240x240 | Brain
FLAIR MR.
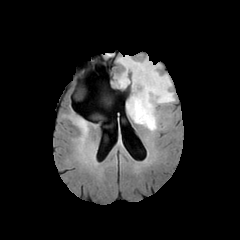
T1-weighted MR image.
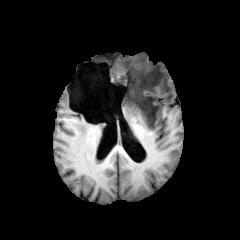
Post-contrast T1-weighted magnetic resonance.
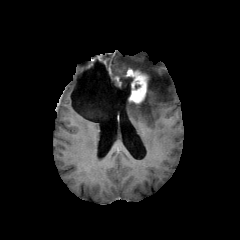
T2-weighted MRI.
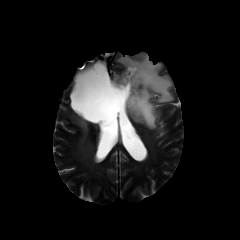
The edema lies within bbox=[117, 56, 174, 130]. 2 non-enhancing tumor core regions appear at bbox=[142, 71, 151, 95]; bbox=[114, 73, 149, 106]. The enhancing tumor is located at bbox=[126, 68, 147, 103].